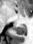
Medial temporal lobe. MRI.

Posterior hippocampus — box=[14, 25, 25, 34].